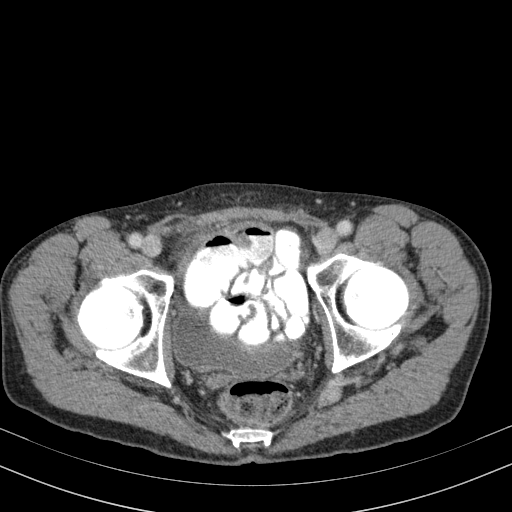 CT image

The urinary bladder lies within l=169, t=296, r=294, b=374.